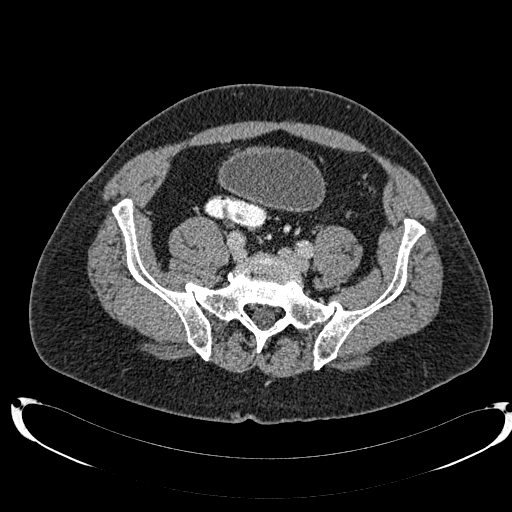

CT image. Lower abdomen.

Urinary bladder at (224, 150, 324, 208).